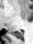 MRI
The posterior hippocampus appears at (x1=14, y1=31, x2=23, y2=38).